CT slice

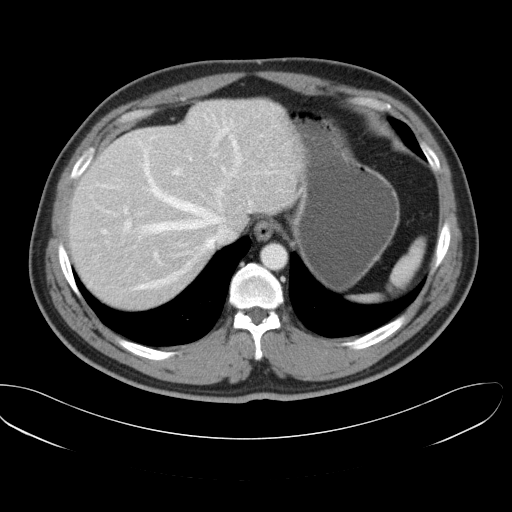 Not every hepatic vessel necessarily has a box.
The largest 15 hepatic vessel regions (of 25) appear at x1=154 y1=252 x2=161 y2=264, x1=172 y1=168 x2=181 y2=174, x1=134 y1=262 x2=190 y2=289, x1=96 y1=184 x2=117 y2=187, x1=149 y1=134 x2=159 y2=140, x1=264 y1=170 x2=276 y2=173, x1=101 y1=229 x2=106 y2=233, x1=176 y1=250 x2=195 y2=258, x1=137 y1=140 x2=233 y2=250, x1=123 y1=206 x2=127 y2=214, x1=177 y1=242 x2=186 y2=245, x1=124 y1=220 x2=131 y2=232, x1=104 y1=210 x2=112 y2=212, x1=215 y1=184 x2=225 y2=211, x1=210 y1=112 x2=241 y2=181.